MR image.

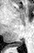
• posterior hippocampus: 6 40 23 47